Liver. CT scan slice. Image width 363 mm. 512x512.

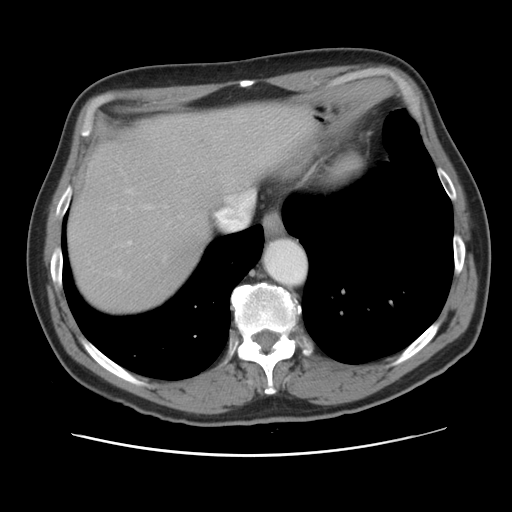
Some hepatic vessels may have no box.
Annotated regions:
* hepatic vessel: l=122, t=240, r=131, b=245; l=127, t=207, r=129, b=208; l=143, t=204, r=149, b=208; l=126, t=188, r=133, b=192